CT; Slice index 86

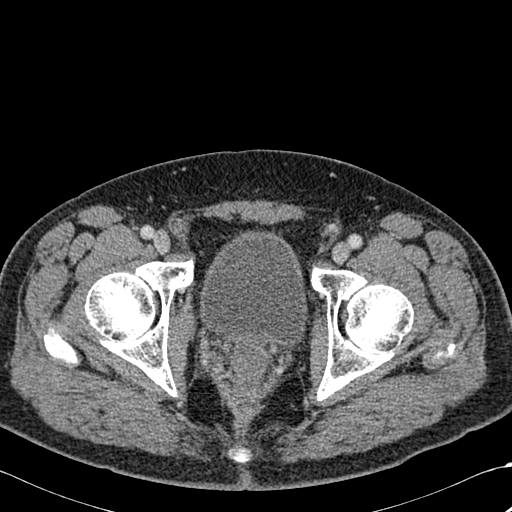

5 bone regions are located at 436:344:454:357, 44:329:77:363, 311:268:413:399, 236:451:245:461, 85:261:193:395.